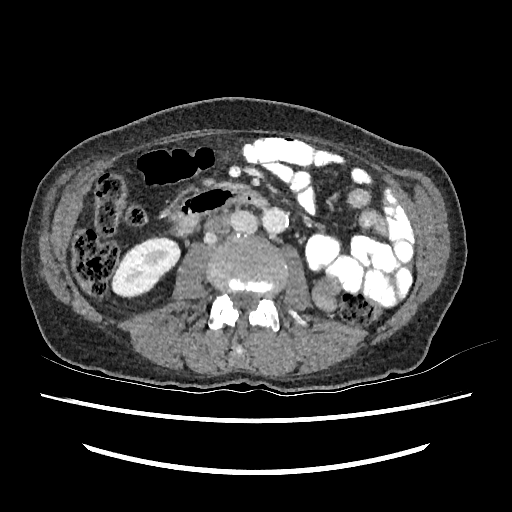

Abdomen; CT; Image size 512x512
Segmented structures:
* kidney: <box>112,238,179,295</box>